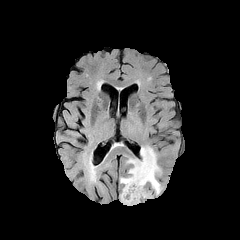
FLAIR MRI.
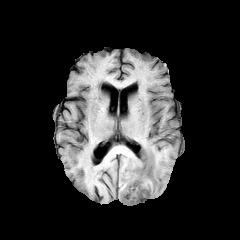
T1-weighted MR of the same slice.
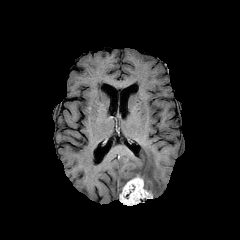
Post-contrast T1-weighted MRI.
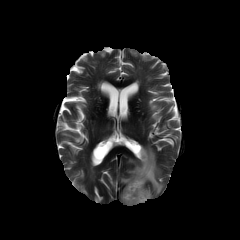
T2-weighted MR.
{"enhancing_tumor": ["x1=120, y1=174, x2=152, y2=205"], "edema": ["x1=120, y1=146, x2=162, y2=195"]}